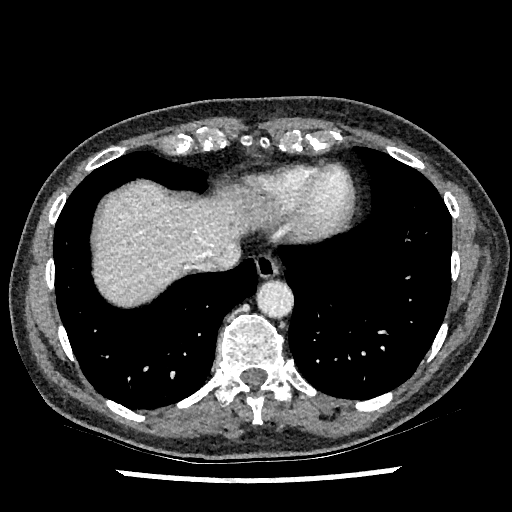
Computed tomography. liver:
  - [93,182,254,305]